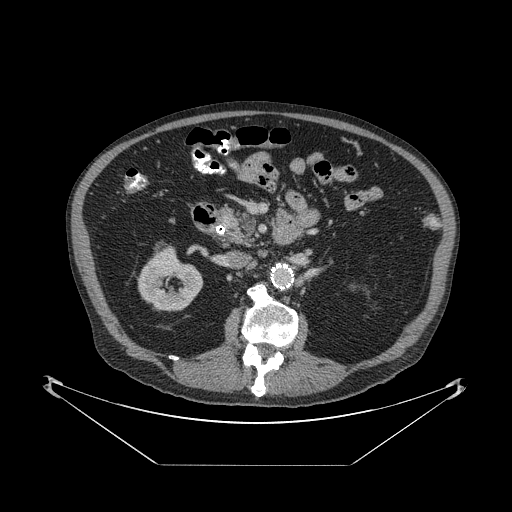 Abdomen; CT slice; 512x512 px
- pancreas: 217, 208, 256, 245